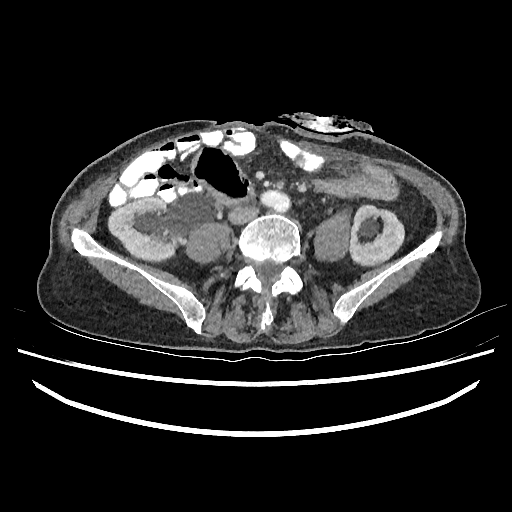

Image size 512x512 | Abdomen | CT image
2 kidney regions are located at [x1=109, y1=197, x2=173, y2=260], [x1=350, y1=205, x2=403, y2=264].